Field of view 240x240 mm | Brain
FLAIR magnetic resonance.
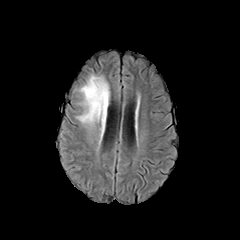
T1-weighted MRI.
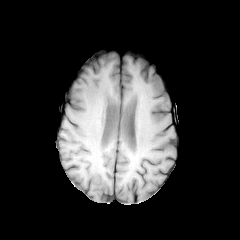
Post-contrast T1-weighted MR image.
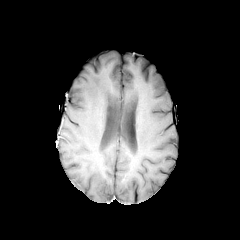
T2-weighted MR image.
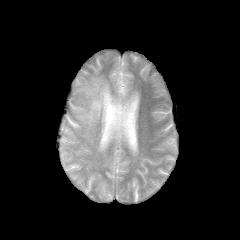
Edema — bbox(76, 74, 111, 144).